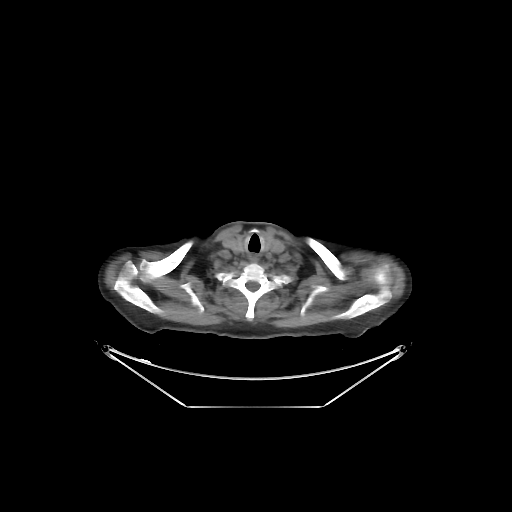
CT | Thorax
5 bone regions are located at left=216, top=263, right=288, bottom=317; left=333, top=265, right=390, bottom=317; left=115, top=242, right=191, bottom=313; left=192, top=294, right=199, bottom=305; left=308, top=238, right=353, bottom=279. The lung appears at left=248, top=234, right=260, bottom=252.